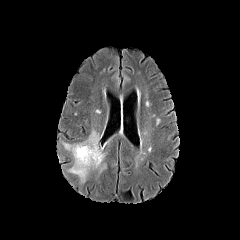
FLAIR magnetic resonance.
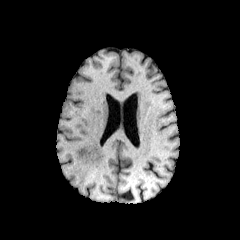
T1-weighted MRI.
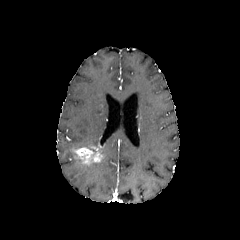
Post-contrast T1-weighted MRI.
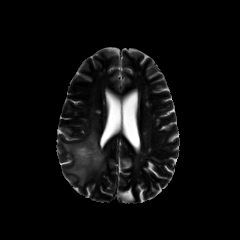
T2-weighted MRI of the same slice.
Brain
The enhancing tumor lies within box(75, 145, 103, 165). The edema is bounded by box(63, 130, 106, 183).